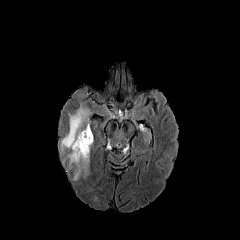
FLAIR MR.
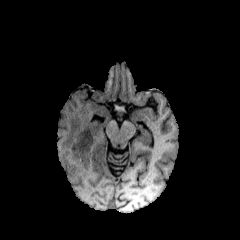
T1-weighted MR.
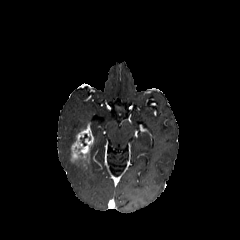
Post-contrast T1-weighted MR image.
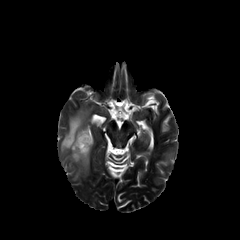
T2-weighted MR image.
240x240 px
edema: 58 103 94 180 | enhancing tumor: 71 124 93 163